Computed tomography. Liver. 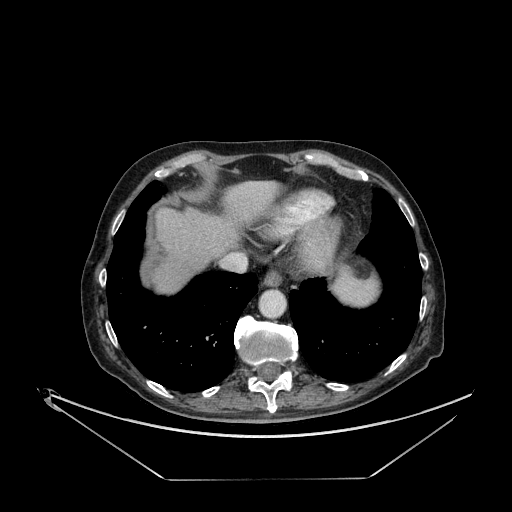 <segmentation>
  <liver>155,182,277,289</liver>
</segmentation>